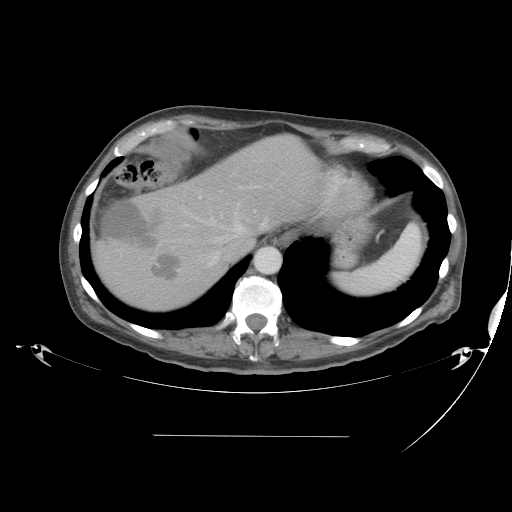

CT slice

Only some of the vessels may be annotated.
{"hepatic_vessel": ["x1=198, y1=196, x2=201, y2=198", "x1=180, y1=202, x2=248, y2=242", "x1=182, y1=223, x2=189, y2=226", "x1=207, y1=250, x2=220, y2=266", "x1=239, y1=187, x2=242, y2=188"], "liver_tumor": ["x1=103, y1=202, x2=161, y2=248", "x1=152, y1=253, x2=178, y2=278"]}